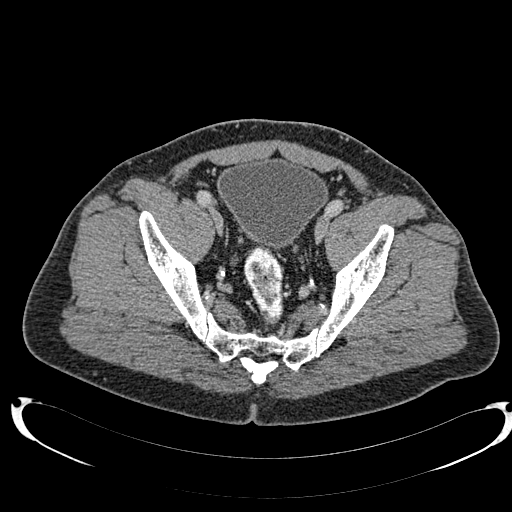 Pelvis. CT image.
Urinary bladder at box=[218, 157, 328, 249].